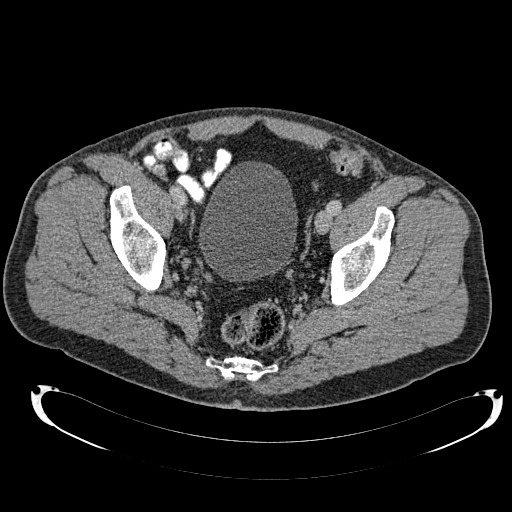 512x512 px, CT slice
Urinary bladder at (x1=198, y1=161, x2=297, y2=281).